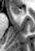
Image size 35x51. Medial temporal lobe. MRI slice. anterior_hippocampus:
  - {"x1": 10, "y1": 6, "x2": 21, "y2": 14}